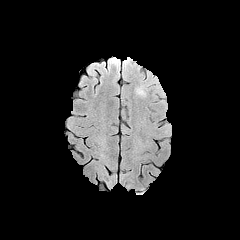
FLAIR MR image.
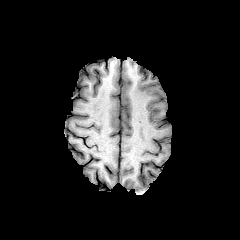
T1-weighted magnetic resonance of the same slice.
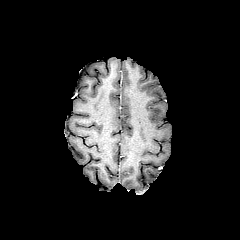
Post-contrast T1-weighted MR image of the same slice.
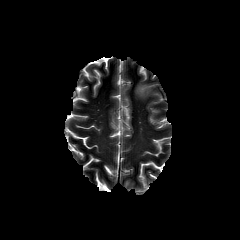
T2-weighted MRI.
Brain
Edema: <bbox>135, 82, 151, 96</bbox>.